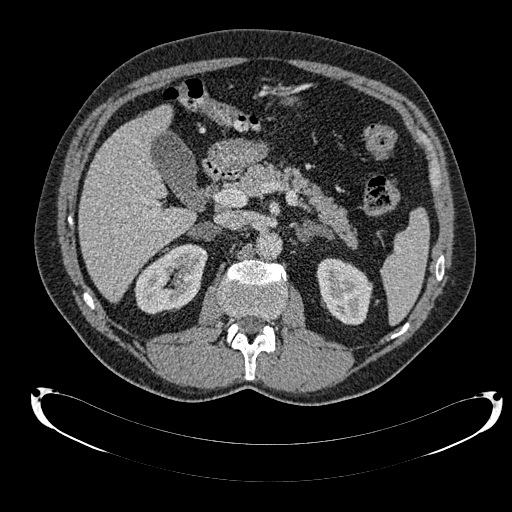

Abdomen, CT image
Segmented structures:
* kidney: [x1=135, y1=244, x2=206, y2=313], [x1=317, y1=259, x2=371, y2=324]
* liver: [x1=79, y1=106, x2=195, y2=301]